Slice 27 of 37; MRI slice; Hippocampus

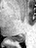
<segmentation>
  <posterior_hippocampus>(left=7, top=35, right=24, bottom=41)</posterior_hippocampus>
</segmentation>